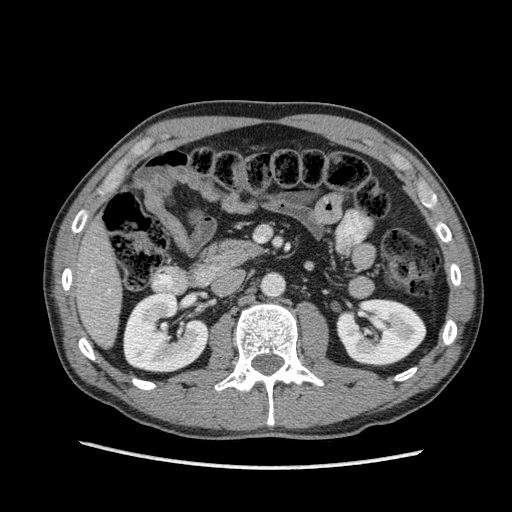 512x512 px; CT scan slice

<segmentation>
  <kidney>region(338, 300, 424, 363); region(124, 292, 207, 370)</kidney>
  <liver>region(66, 217, 122, 348)</liver>
</segmentation>